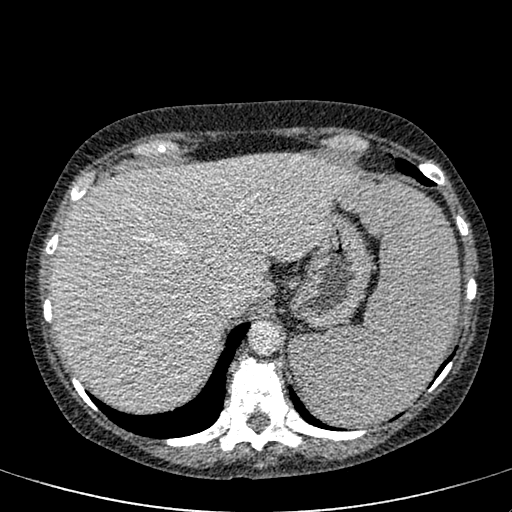

CT slice, Abdomen

liver:
  - l=53, t=155, r=355, b=411